Field of view 34 mm wide, 1.00 mm slice spacing; MR image

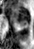
The posterior hippocampus is bounded by 20, 24, 25, 24. The anterior hippocampus lies within 12, 8, 29, 23.